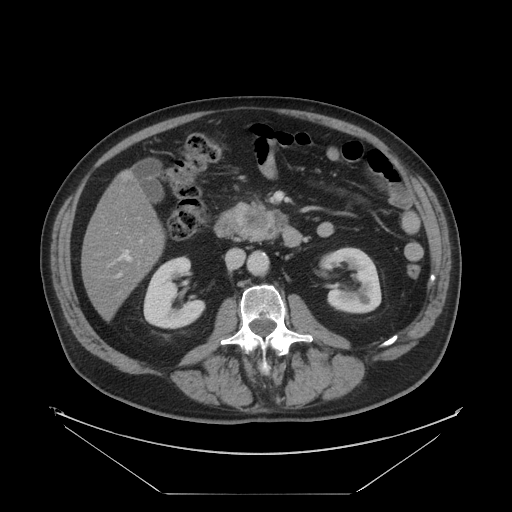

Abdomen, CT scan slice
Pancreas at <bbox>234, 201, 286, 243</bbox>.
Pancreatic tumor at <bbox>246, 213, 269, 230</bbox>.